Computed tomography.
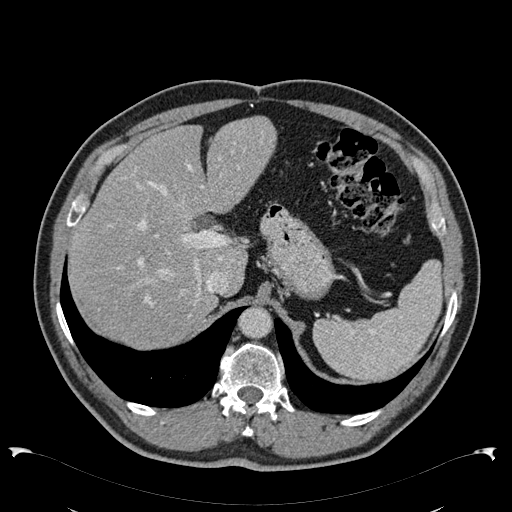 Liver = [70, 118, 275, 346].